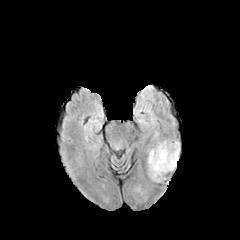
FLAIR MRI.
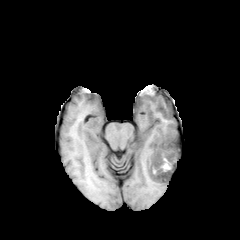
T1-weighted MRI.
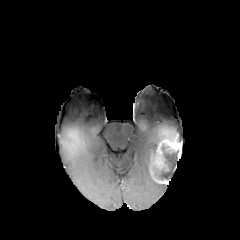
Same slice, post-contrast T1-weighted MR.
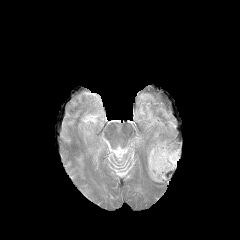
T2-weighted MRI.
Brain
* edema: <box>147,141,161,170</box>
* enhancing tumor: <box>158,139,181,160</box>
* non-enhancing tumor core: <box>149,143,179,182</box>